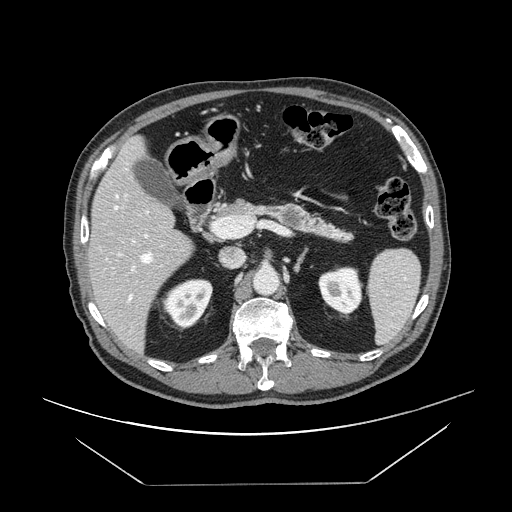

CT slice
Pancreas at bbox=[215, 199, 353, 243].
Pancreatic tumor at bbox=[281, 206, 302, 226].